Field of view 240x240 mm | Image size 240x240
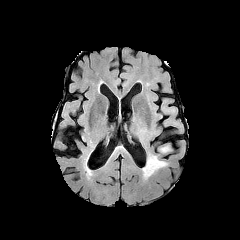
FLAIR MRI.
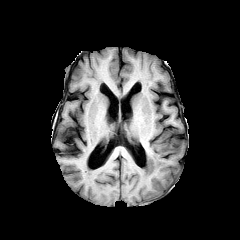
T1-weighted MR image of the same slice.
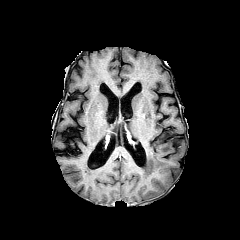
Post-contrast T1-weighted MR image of the same slice.
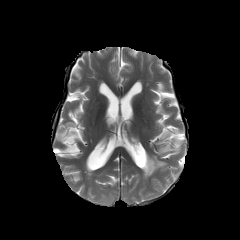
T2-weighted MR image.
edema: <box>142,153,167,179</box>, <box>159,145,171,152</box>